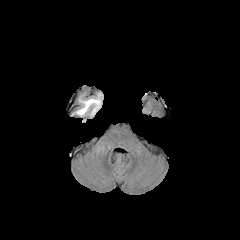
FLAIR MR.
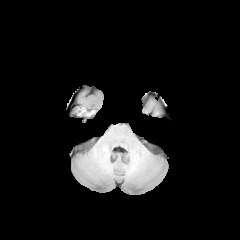
Same slice, T1-weighted MRI.
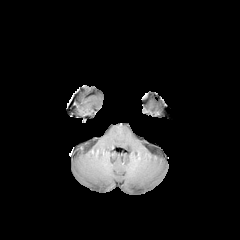
Post-contrast T1-weighted MR image.
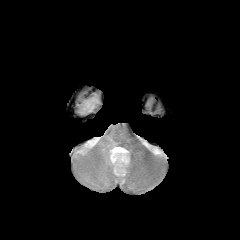
Same slice, T2-weighted MR.
Brain
Edema at (left=77, top=96, right=100, bottom=115).